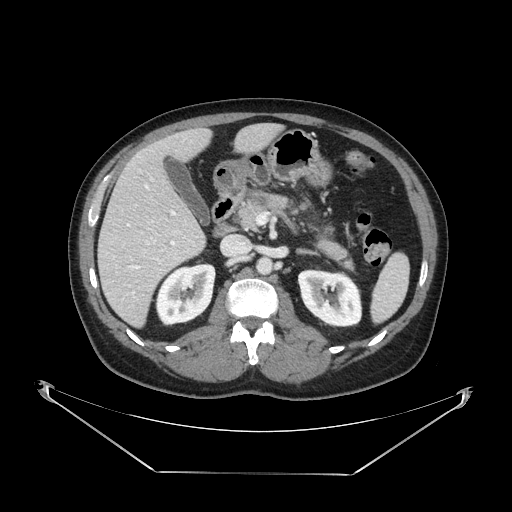
Computed tomography
{"pancreatic_tumor": ["x1=251 y1=192 x2=269 y2=208"], "pancreas": ["x1=240 y1=190 x2=308 y2=229", "x1=311 y1=221 x2=355 y2=270"]}